FLAIR MR.
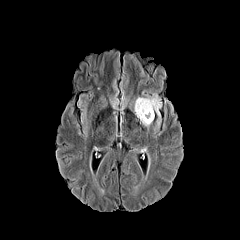
T1-weighted MRI.
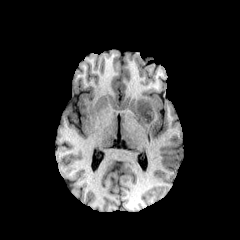
Post-contrast T1-weighted MR.
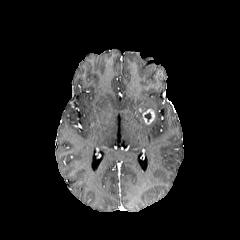
T2-weighted MR image.
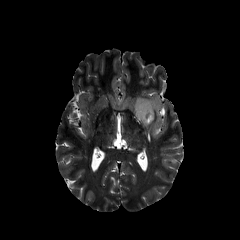
Brain
{
  "enhancing_tumor": [
    "l=143, t=109, r=154, b=124"
  ],
  "edema": [
    "l=134, t=91, r=161, b=130"
  ]
}